FLAIR magnetic resonance.
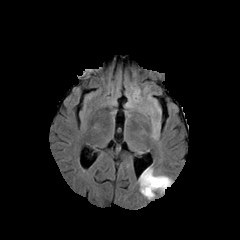
T1-weighted MRI.
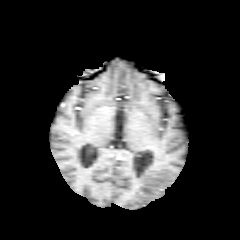
Post-contrast T1-weighted MR.
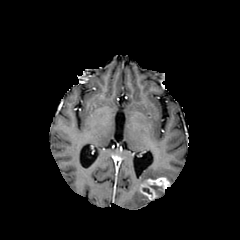
T2-weighted MR image.
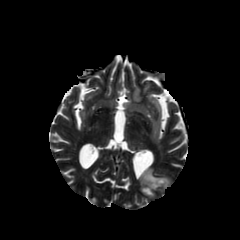
Head | 240x240 px
Findings:
* edema: (x1=152, y1=187, x2=164, y2=194), (x1=137, y1=164, x2=173, y2=192)
* enhancing tumor: (x1=140, y1=177, x2=169, y2=199)